CT scan slice

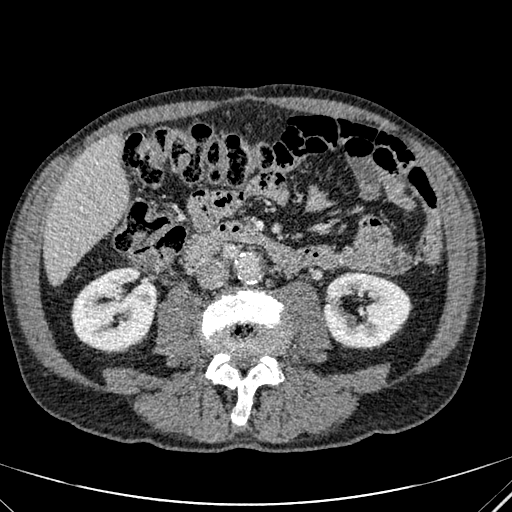

kidney:
  - l=73, t=269, r=155, b=349
  - l=325, t=273, r=409, b=346
liver:
  - l=45, t=136, r=126, b=283